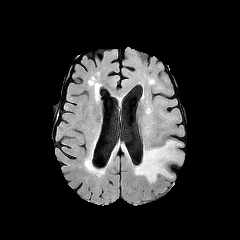
FLAIR MR image.
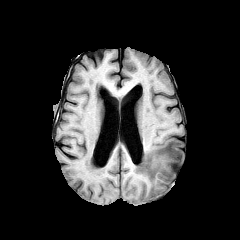
Same slice, T1-weighted MR.
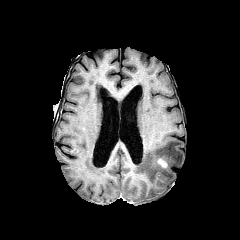
Same slice, post-contrast T1-weighted MRI.
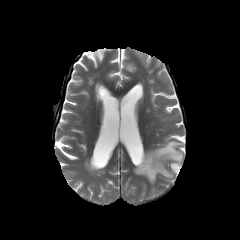
T2-weighted magnetic resonance.
edema:
  - x1=134, y1=140, x2=181, y2=182
enhancing_tumor:
  - x1=156, y1=158, x2=167, y2=168